Field of view 408 mm wide, 5.00 mm slice spacing | CT image 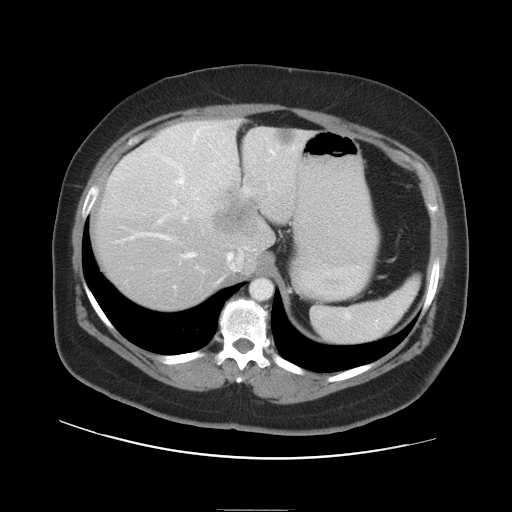
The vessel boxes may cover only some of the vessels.
Findings:
* hepatic vessel: (182,252,195,257), (227,252,241,270), (244,189,256,193), (136,233,169,239)
* liver tumor: (214,193,257,234)